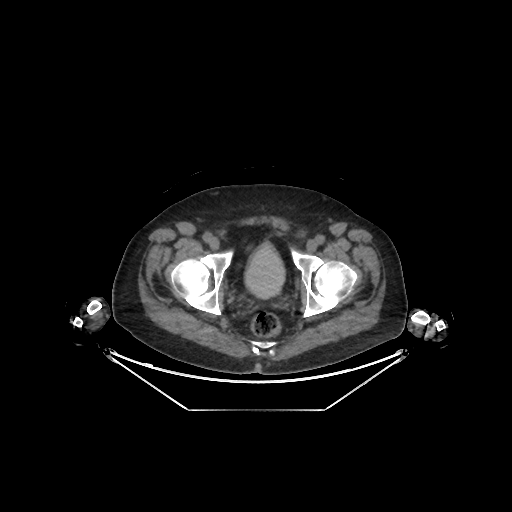 Pelvis. CT slice. {"urinary_bladder": ["bbox=[245, 242, 284, 297]"]}